FLAIR magnetic resonance.
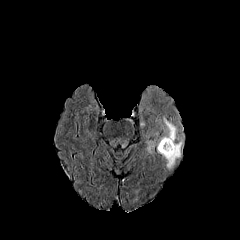
T1-weighted magnetic resonance.
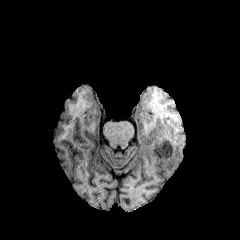
Post-contrast T1-weighted MR.
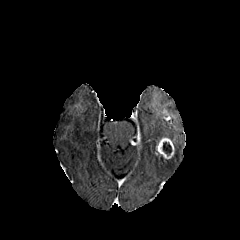
T2-weighted MR.
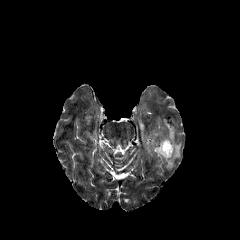
Brain; Image size 240x240
Segmented structures:
• enhancing tumor: bbox=[155, 136, 174, 158]
• non-enhancing tumor core: bbox=[163, 142, 172, 154]
• edema: bbox=[145, 132, 159, 154]; bbox=[157, 115, 184, 170]